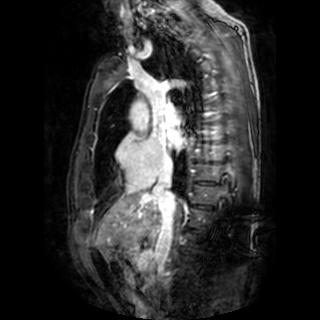 Heart; MR image

• left atrium: box(168, 131, 187, 149)